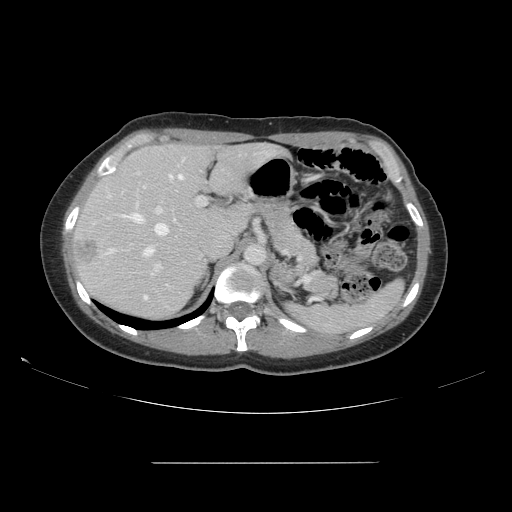 Image size 512x512. Computed tomography.
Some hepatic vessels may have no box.
{"partial": true, "liver_tumor": ["left=76, top=241, right=98, bottom=264"], "hepatic_vessel": {"n_total": 18, "boxes": ["left=107, top=192, right=110, bottom=198", "left=143, top=186, right=145, bottom=187", "left=155, top=264, right=162, bottom=271", "left=196, top=197, right=205, bottom=206", "left=100, top=248, right=114, bottom=255", "left=143, top=295, right=146, bottom=299", "left=169, top=175, right=172, bottom=178", "left=182, top=158, right=184, bottom=161", "left=136, top=202, right=138, bottom=207", "left=178, top=174, right=183, bottom=179", "left=136, top=172, right=139, bottom=173", "left=118, top=211, right=144, bottom=222", "left=144, top=246, right=153, bottom=256", "left=155, top=206, right=161, bottom=213", "left=154, top=223, right=168, bottom=235"]}}